CT image. Image size 512x512. Slice 31 of 89. 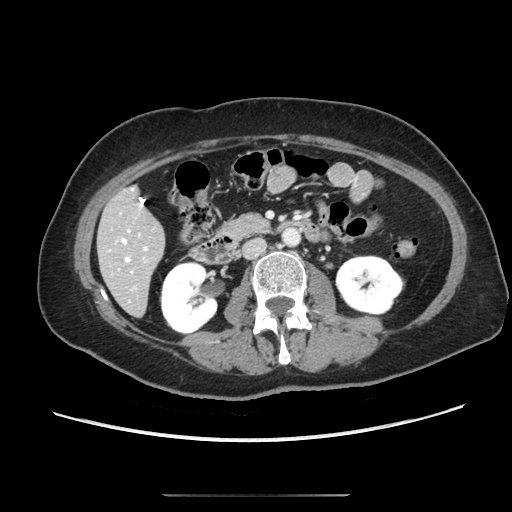

The pancreas lies within l=223, t=215, r=265, b=235.